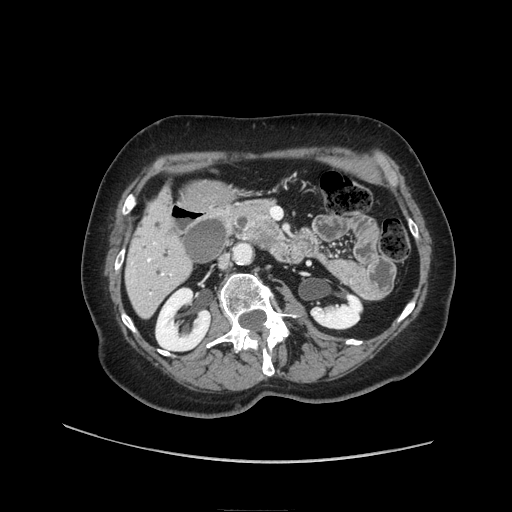

CT slice
The pancreatic tumor is bounded by 251, 221, 281, 248. 2 pancreas regions are located at 230, 201, 274, 246; 263, 233, 284, 249.